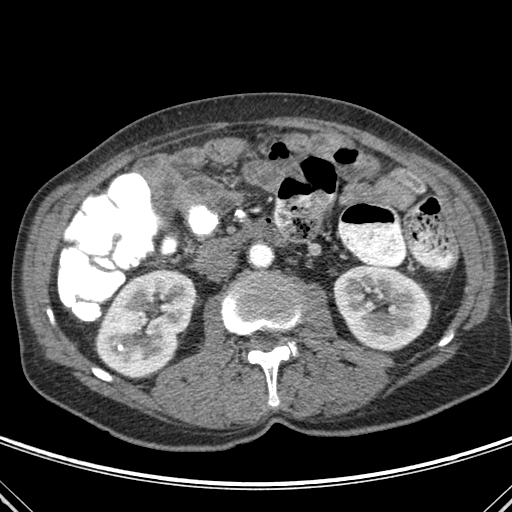 CT image. Abdomen. Kidney: bounding box box=[97, 274, 195, 376]; box=[334, 265, 429, 349].
Bone: bounding box box=[222, 271, 302, 334]; box=[439, 332, 452, 345]; box=[235, 210, 244, 217]; box=[247, 341, 297, 406]; box=[47, 310, 53, 323]; box=[92, 368, 111, 381].